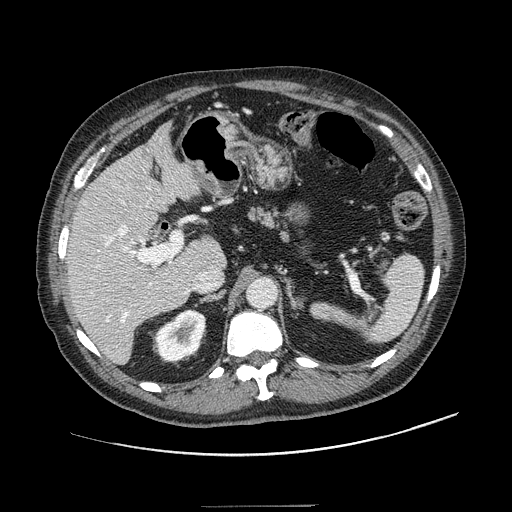

Abdomen, CT slice
The pancreas is at box(244, 202, 313, 232).